Abdomen, CT scan slice, Image size 512x512 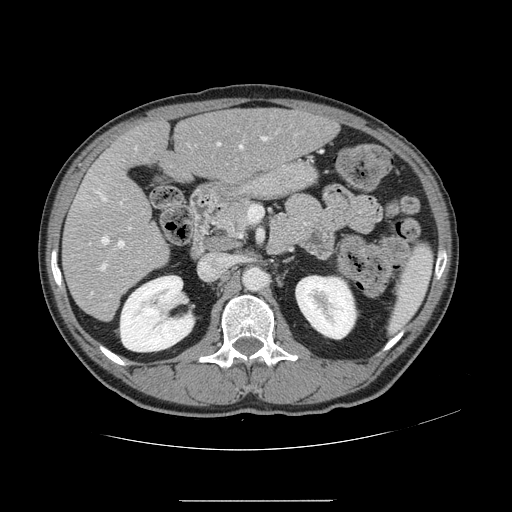
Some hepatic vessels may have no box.
11 hepatic vessel regions are bounded by (120,202,122,203), (102,236,108,244), (135,146,136,149), (105,176,107,177), (261,136,267,139), (118,241,123,247), (99,264,105,270), (239,144,242,148), (94,190,105,200), (217,142,219,145), (91,292,92,294).